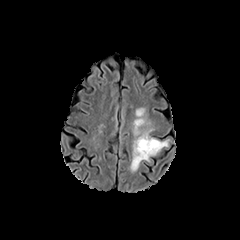
FLAIR magnetic resonance.
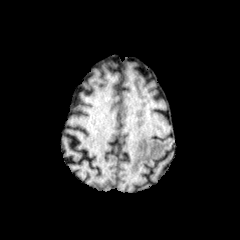
T1-weighted MR.
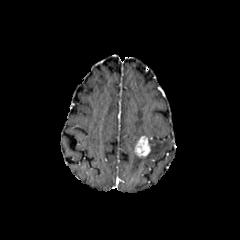
Post-contrast T1-weighted MRI.
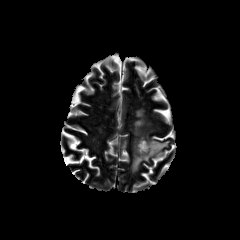
T2-weighted magnetic resonance.
Head
The edema lies within [129, 109, 169, 172]. The enhancing tumor is located at [134, 135, 152, 157].